FLAIR MRI.
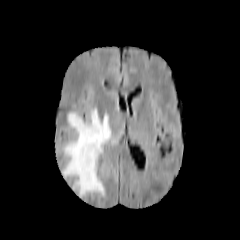
T1-weighted MR.
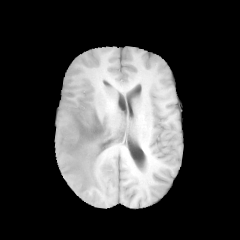
Post-contrast T1-weighted MR image.
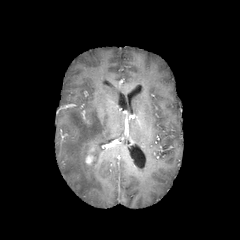
T2-weighted MR.
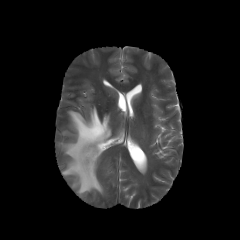
Head
The enhancing tumor is bounded by <box>85,150,93,164</box>. The edema is at <box>62,109,111,197</box>.